512x512 px; Computed tomography
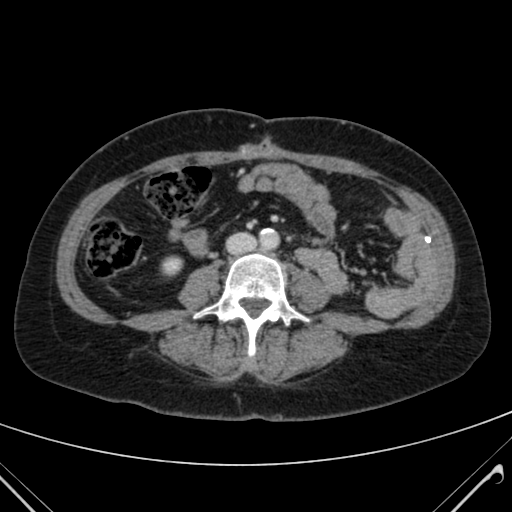
Segmented structures:
• kidney: 165 261 177 270